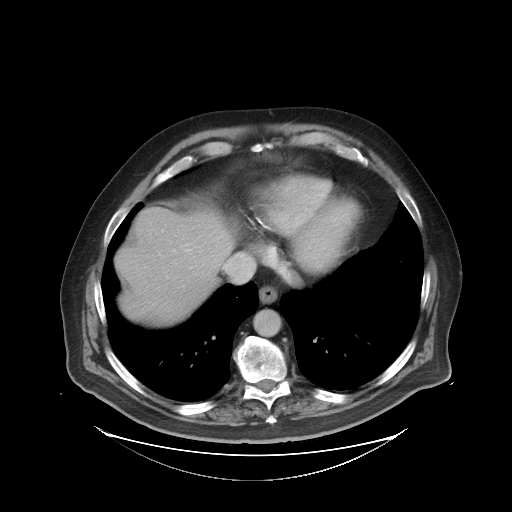 Abdomen, CT slice
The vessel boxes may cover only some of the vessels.
The hepatic vessel lies within [155, 302, 157, 304].